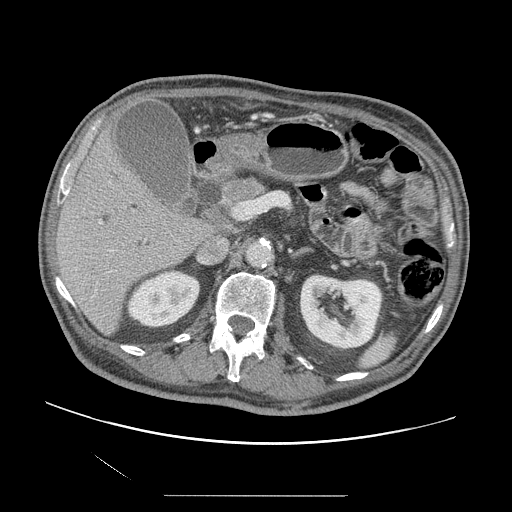

CT slice

The pancreatic tumor is bounded by [224,179,256,198]. The pancreas is bounded by [220,177,268,206].